Slice 120/155 | Head
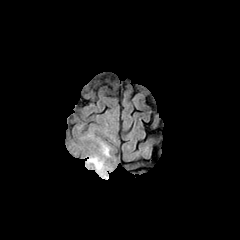
FLAIR MRI.
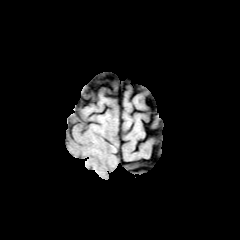
T1-weighted MR image of the same slice.
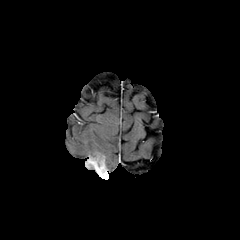
Post-contrast T1-weighted magnetic resonance of the same slice.
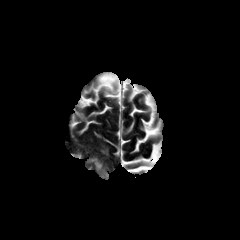
T2-weighted MR.
<segmentation>
  <enhancing_tumor>rect(86, 152, 108, 179)</enhancing_tumor>
  <edema>rect(84, 131, 113, 171)</edema>
</segmentation>